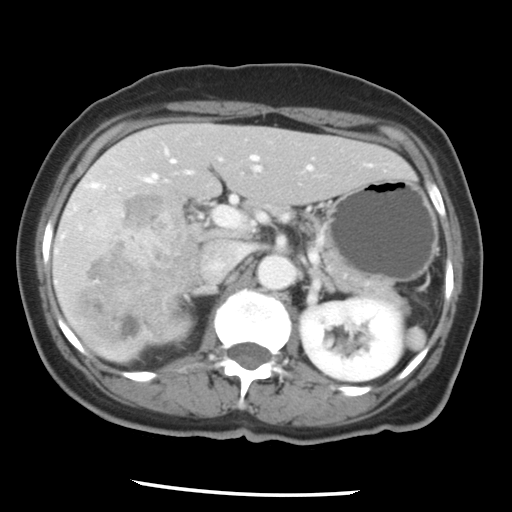 Liver, CT

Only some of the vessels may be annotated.
Hepatic vessel: bounding box [x1=83, y1=176, x2=107, y2=194], [x1=255, y1=166, x2=259, y2=169], [x1=140, y1=173, x2=157, y2=183], [x1=307, y1=165, x2=311, y2=169], [x1=214, y1=207, x2=244, y2=227], [x1=250, y1=155, x2=259, y2=160], [x1=185, y1=170, x2=191, y2=174], [x1=205, y1=244, x2=248, y2=274], [x1=164, y1=148, x2=176, y2=163].
Liver tumor: bounding box [x1=74, y1=191, x2=192, y2=348].